FLAIR MR.
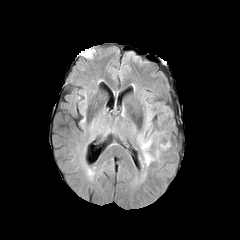
T1-weighted MR image.
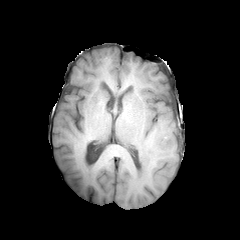
Post-contrast T1-weighted MR.
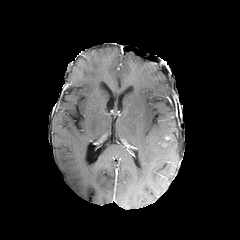
T2-weighted MR image.
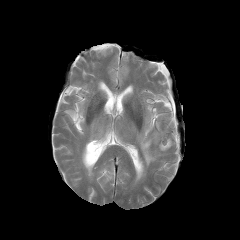
240x240 px | Head
<segmentation>
  <edema>l=159, t=140, r=171, b=150; l=137, t=102, r=163, b=171</edema>
</segmentation>